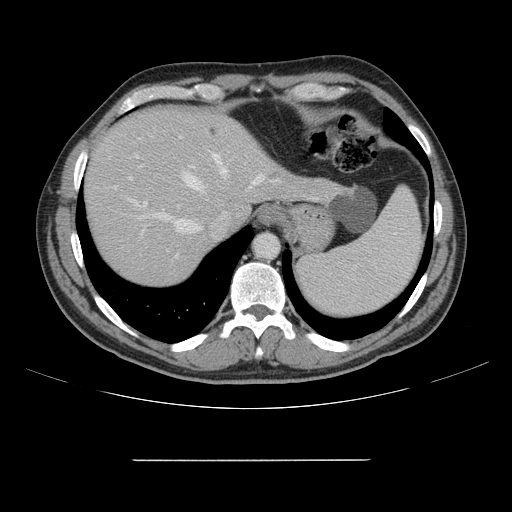 CT scan slice
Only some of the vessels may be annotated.
14 hepatic vessel regions are bounded by rect(184, 220, 191, 225); rect(220, 167, 226, 173); rect(175, 219, 182, 232); rect(191, 224, 199, 232); rect(252, 175, 264, 183); rect(211, 153, 220, 164); rect(191, 166, 194, 167); rect(136, 212, 169, 219); rect(135, 155, 138, 158); rect(141, 227, 144, 235); rect(246, 186, 250, 189); rect(129, 177, 132, 179); rect(130, 199, 146, 208); rect(180, 136, 181, 137). The liver tumor is located at rect(269, 173, 278, 179).